240x240, Slice index 86, Brain
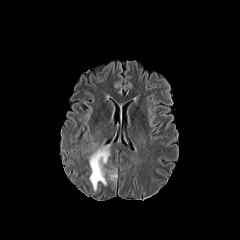
FLAIR MRI.
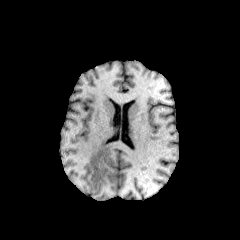
T1-weighted MR image.
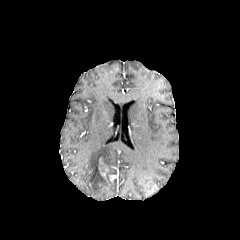
Post-contrast T1-weighted MRI.
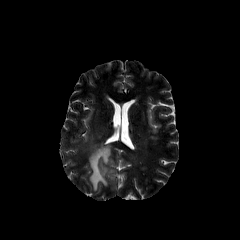
Same slice, T2-weighted MR.
Edema — 86:139:110:192.